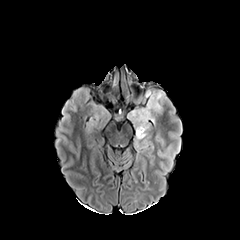
FLAIR magnetic resonance.
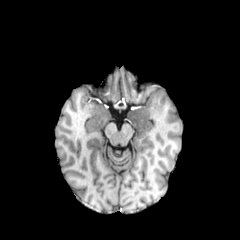
Same slice, T1-weighted MR image.
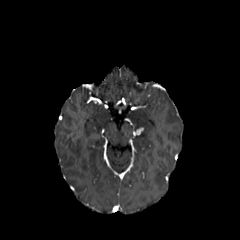
Same slice, post-contrast T1-weighted MR.
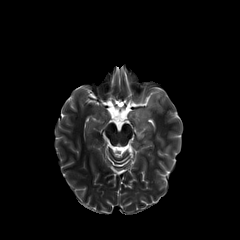
T2-weighted MRI.
240x240 | Head
2 edema regions appear at [x1=134, y1=89, x2=151, y2=103], [x1=127, y1=93, x2=161, y2=152].